Slice 127/248 | CT slice | 512x512 px | Field of view 360 mm wide, 1.24 mm slice spacing
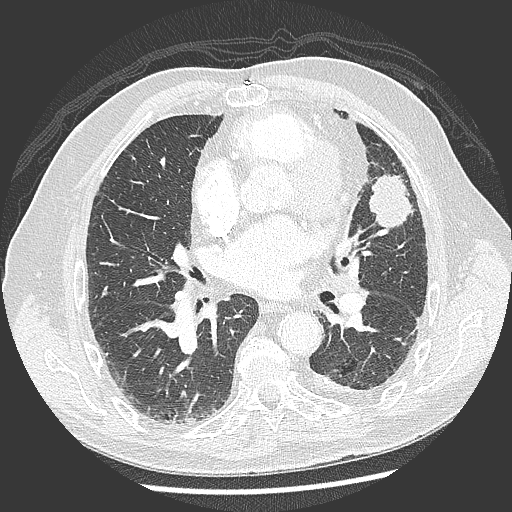
The lung tumor is bounded by 370,175,411,227.